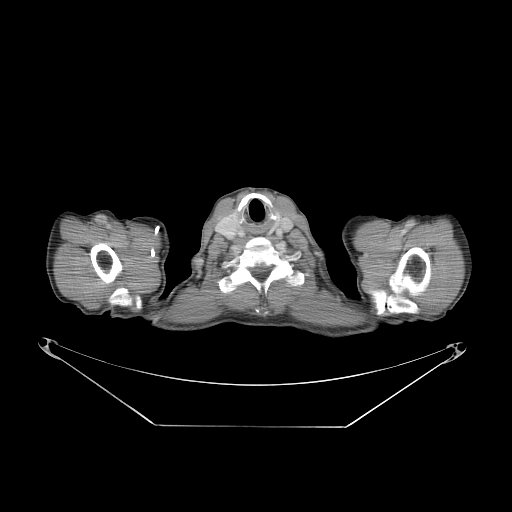 Image size 512x512. CT.

Segmented structures:
• bone: box=[90, 243, 121, 283]; box=[218, 237, 291, 293]; box=[110, 289, 130, 304]; box=[371, 247, 430, 313]